FLAIR MR image.
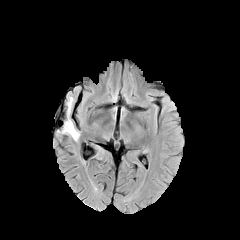
T1-weighted MR image.
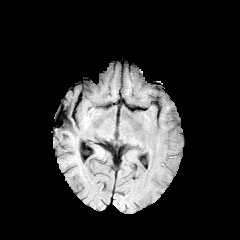
Post-contrast T1-weighted MR.
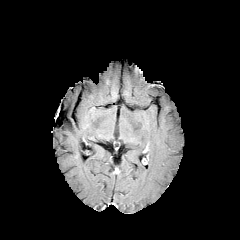
T2-weighted MR image.
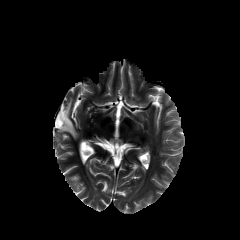
Brain.
Annotated regions:
- edema: [62,97,79,139]